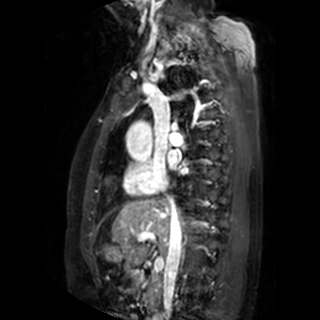
320x320 px | MRI slice | Heart
left_atrium:
  - rect(168, 151, 176, 168)